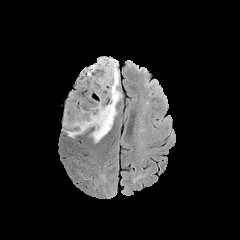
FLAIR magnetic resonance.
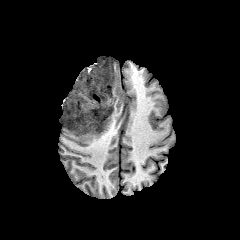
Same slice, T1-weighted MRI.
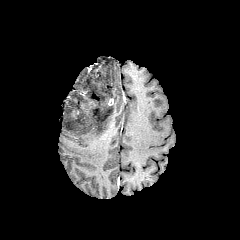
Same slice, post-contrast T1-weighted magnetic resonance.
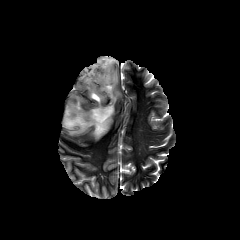
T2-weighted MRI.
non-enhancing tumor core: [92,102,111,122], [98,62,112,93] | edema: [64,58,120,142], [82,63,106,85]